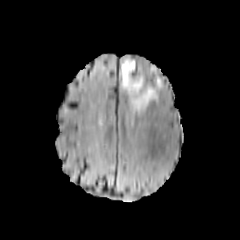
FLAIR MR.
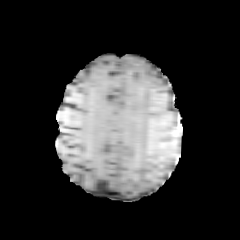
Same slice, T1-weighted MR.
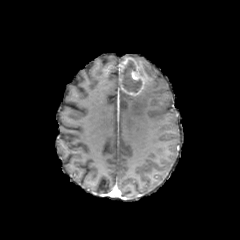
Post-contrast T1-weighted MR image of the same slice.
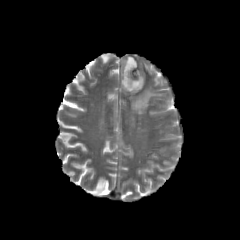
T2-weighted MR.
Head; 240x240 px
<segmentation>
  <edema>(left=156, top=75, right=162, bottom=85), (left=128, top=83, right=160, bottom=114)</edema>
  <enhancing_tumor>(left=119, top=57, right=144, bottom=95)</enhancing_tumor>
  <non-enhancing_tumor_core>(left=120, top=60, right=142, bottom=92)</non-enhancing_tumor_core>
</segmentation>